Image size 240x240
FLAIR magnetic resonance.
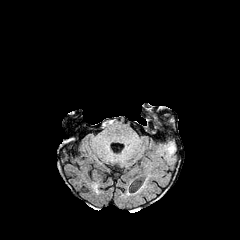
T1-weighted MR image.
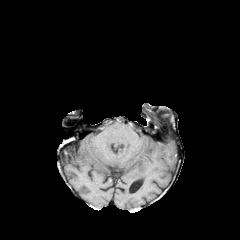
Post-contrast T1-weighted MR.
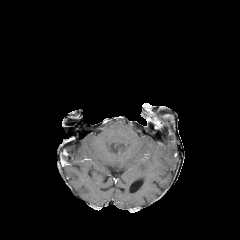
T2-weighted magnetic resonance.
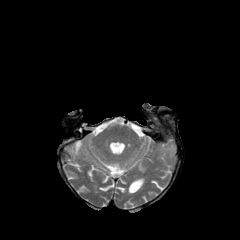
edema: {"x1": 160, "y1": 142, "x2": 175, "y2": 157}